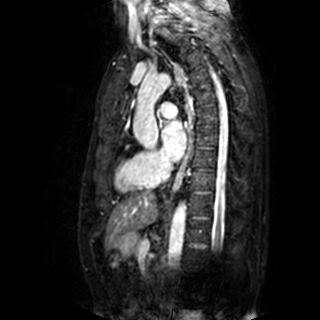 MR image, Image size 320x320

The left atrium is bounded by 161 121 186 161.